FLAIR MRI.
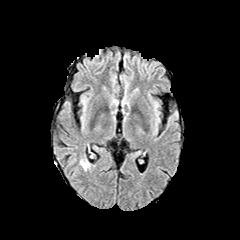
T1-weighted MR.
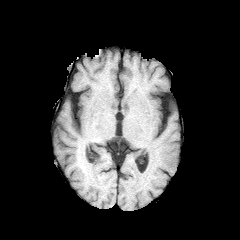
Post-contrast T1-weighted MR.
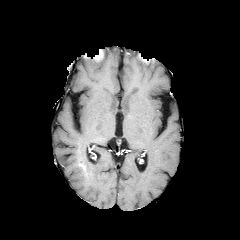
T2-weighted magnetic resonance.
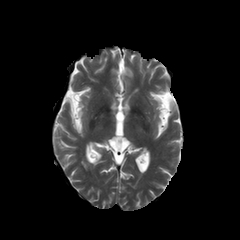
Head. Image size 240x240.
The edema lies within left=79, top=154, right=95, bottom=170.